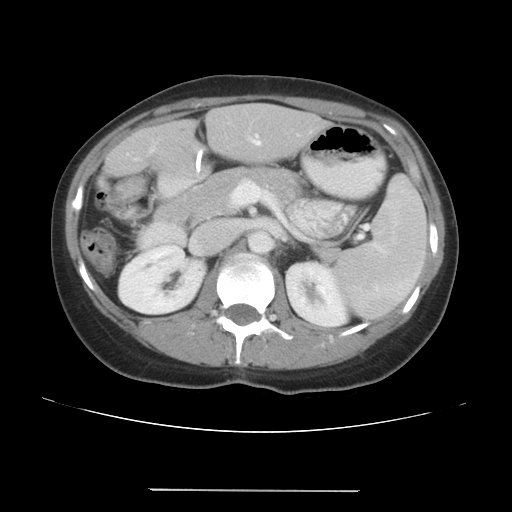
CT slice
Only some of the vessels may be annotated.
The hepatic vessel is bounded by box(254, 140, 257, 142).